FLAIR MR.
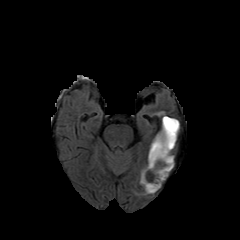
T1-weighted MR image.
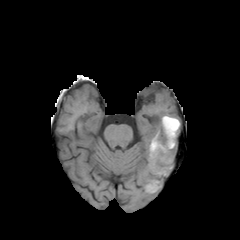
Post-contrast T1-weighted magnetic resonance.
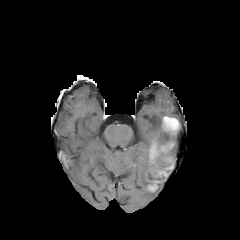
T2-weighted MR.
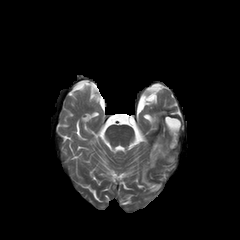
Image size 240x240
{
  "enhancing_tumor": [
    "rect(164, 116, 179, 133)"
  ],
  "edema": [
    "rect(152, 124, 167, 145)",
    "rect(140, 149, 173, 193)"
  ],
  "non-enhancing_tumor_core": [
    "rect(149, 118, 179, 165)",
    "rect(158, 164, 172, 177)"
  ]
}